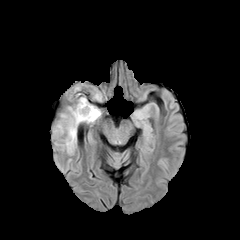
FLAIR magnetic resonance.
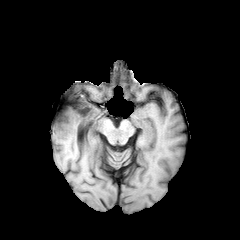
T1-weighted magnetic resonance.
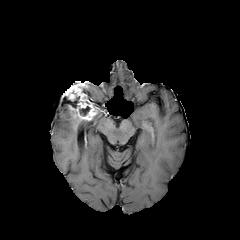
Post-contrast T1-weighted MR.
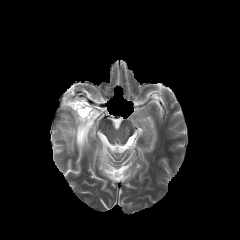
T2-weighted MR of the same slice.
3 non-enhancing tumor core regions are bounded by 80 85 102 109, 63 93 79 120, 79 106 89 115. The enhancing tumor is bounded by 65 83 101 122. 2 edema regions are bounded by 54 113 91 150, 89 88 103 107.